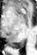
Magnetic resonance | 37x55 | Medial temporal lobe

<segmentation>
  <posterior_hippocampus><bbox>10, 40, 24, 49</bbox></posterior_hippocampus>
</segmentation>